Slice index 42. Brain.
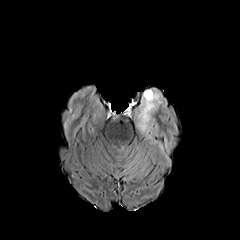
FLAIR MRI.
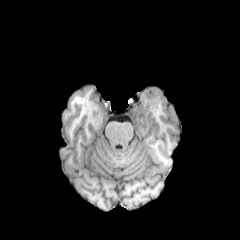
Same slice, T1-weighted magnetic resonance.
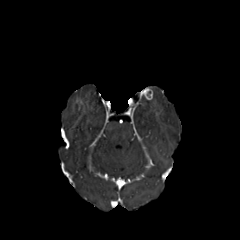
Post-contrast T1-weighted MR.
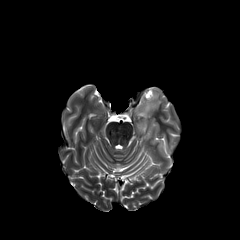
T2-weighted MR image.
Enhancing tumor = x1=142, y1=88, x2=152, y2=99.
Edema = x1=132, y1=92, x2=162, y2=147.